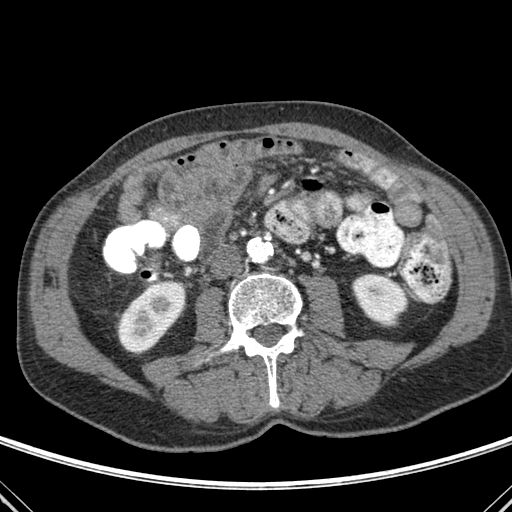

Abdomen. CT. <segmentation>
  <kidney>{"x1": 354, "y1": 275, "x2": 404, "y2": 324}, {"x1": 119, "y1": 282, "x2": 184, "y2": 351}</kidney>
  <bone>{"x1": 217, "y1": 273, "x2": 303, "y2": 407}</bone>
</segmentation>